Slice index 43; CT scan slice; 512x512

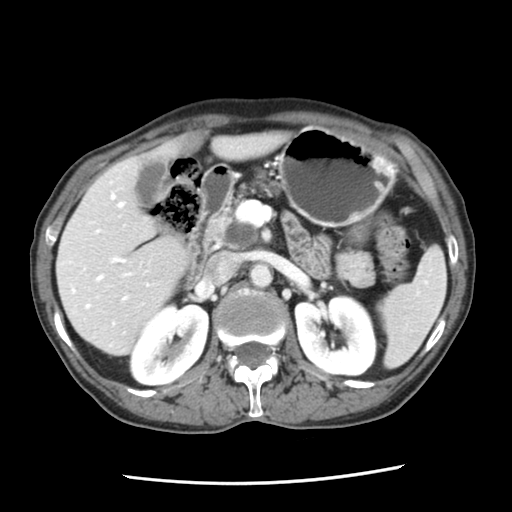

Pancreatic tumor: bounding box (x1=226, y1=223, x2=254, y2=247).
Pancreas: bounding box (x1=208, y1=204, x2=257, y2=250).